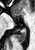

MRI slice
The posterior hippocampus lies within rect(16, 28, 25, 42).